FLAIR MRI.
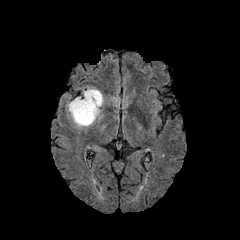
T1-weighted MR.
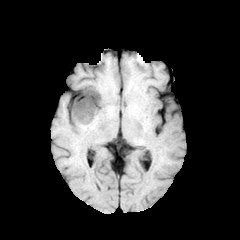
Post-contrast T1-weighted magnetic resonance.
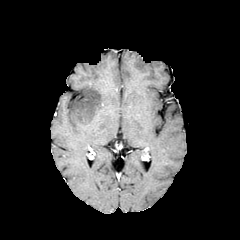
T2-weighted MRI.
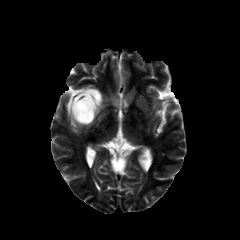
The edema is located at x1=67 y1=87 x2=103 y2=126.